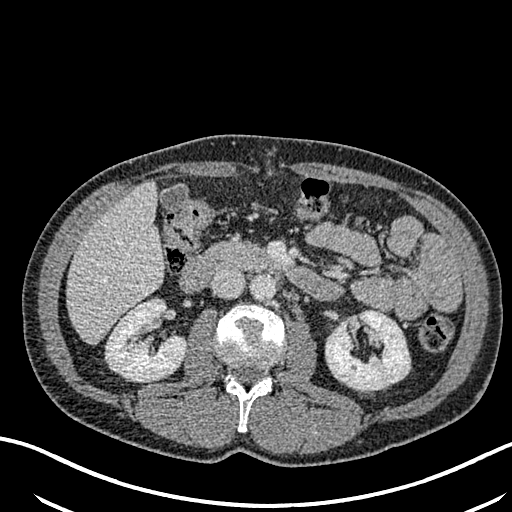

CT scan slice | Abdomen | 512x512 px

<segmentation>
  <kidney>106, 300, 185, 381; 326, 311, 409, 389</kidney>
  <liver>67, 181, 163, 342</liver>
</segmentation>